Image width 445 mm | Image size 512x512 | CT scan slice
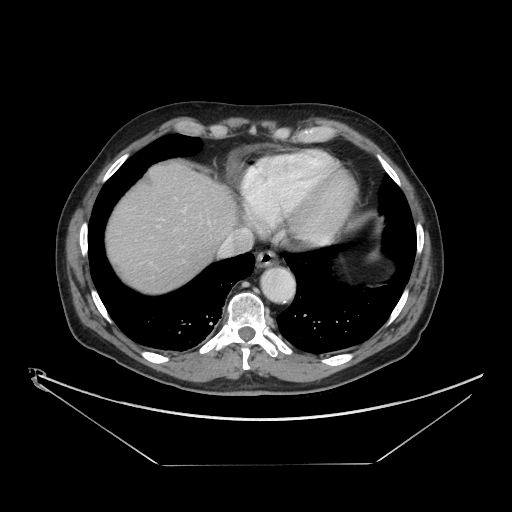 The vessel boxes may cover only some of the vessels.
Hepatic vessel = left=182, top=207, right=185, bottom=210.